Computed tomography | Slice 546/630

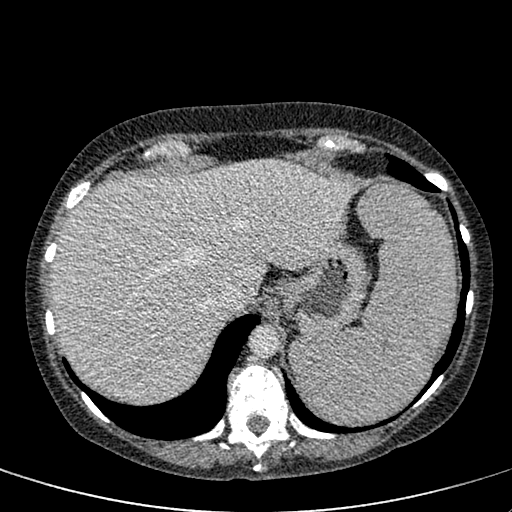

The liver lies within left=55, top=161, right=355, bottom=402.